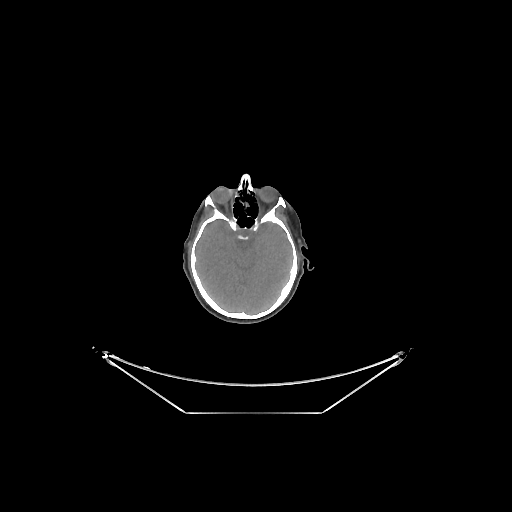
CT image

Brain at 195, 219, 292, 314.